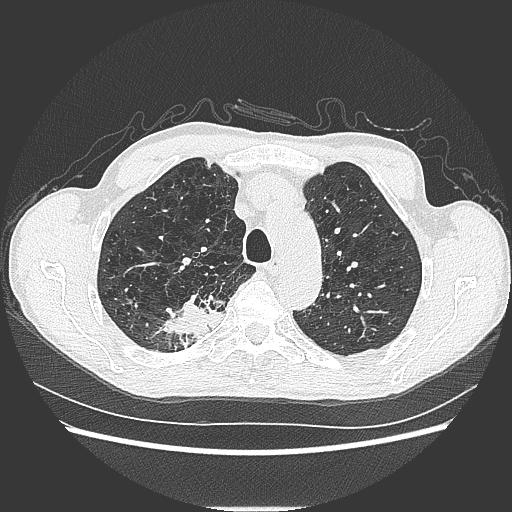

Chest. 512x512. CT image.

lung tumor: bbox(161, 292, 226, 350)